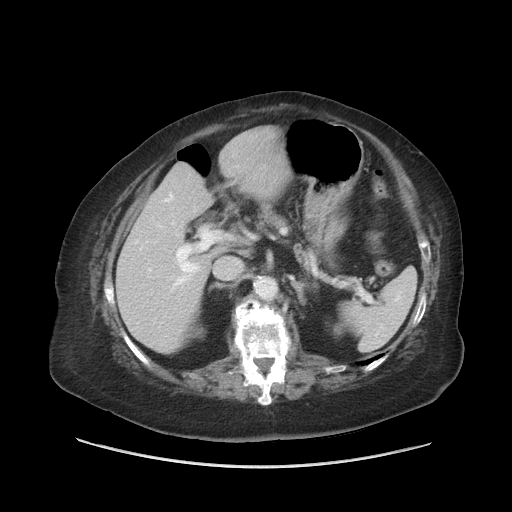

Image size 512x512 | CT slice | Abdomen
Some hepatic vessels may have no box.
<segmentation>
  <hepatic_vessel>left=178, top=250, right=190, bottom=270; left=176, top=233, right=179, bottom=234</hepatic_vessel>
</segmentation>